CT, Lower abdomen, Image size 512x512

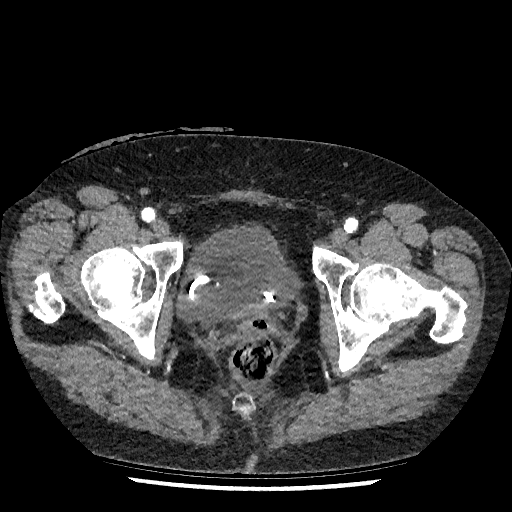
Segmented structures:
• urinary bladder: (175, 223, 296, 328)